Slice 217/696. Abdomen. Image width 339 mm. CT slice.
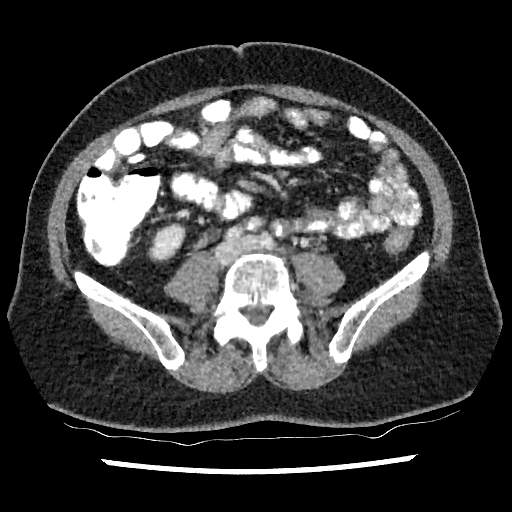 The kidney is bounded by 153:226:181:258.